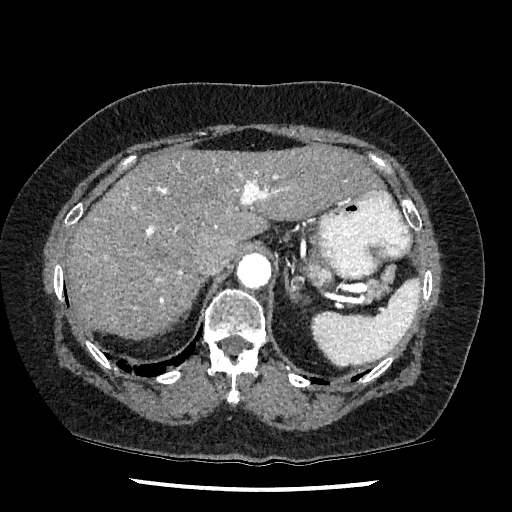
Computed tomography

Liver: bounding box x1=66 y1=146 x2=384 y2=339.